FLAIR MR.
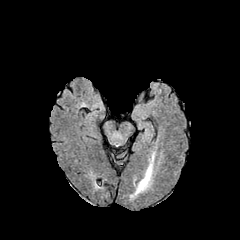
T1-weighted MR image.
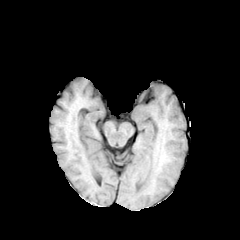
Post-contrast T1-weighted MR image.
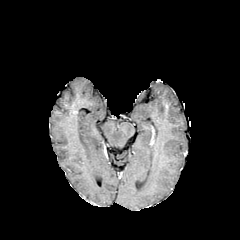
T2-weighted MRI.
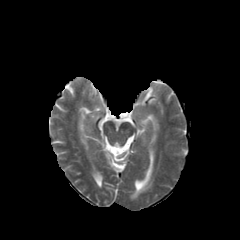
Head
Findings:
• edema: x1=133 y1=155 x2=153 y2=195